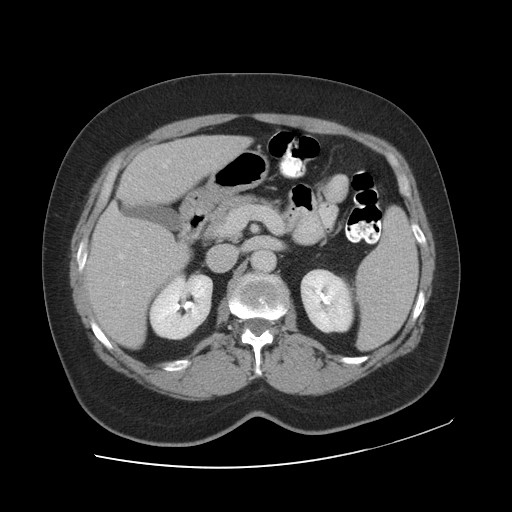
CT slice
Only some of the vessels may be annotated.
<segmentation>
  <hepatic_vessel>x1=128, y1=177, x2=130, y2=180; x1=125, y1=183, x2=126, y2=184; x1=163, y1=159, x2=170, y2=167; x1=143, y1=248, x2=147, y2=251; x1=142, y1=269, x2=144, y2=271; x1=113, y1=209, x2=116, y2=213; x1=121, y1=281, x2=125, y2=284; x1=126, y1=243, x2=129, y2=246; x1=202, y1=160, x2=205, y2=162; x1=118, y1=254, x2=123, y2=258</hepatic_vessel>
</segmentation>